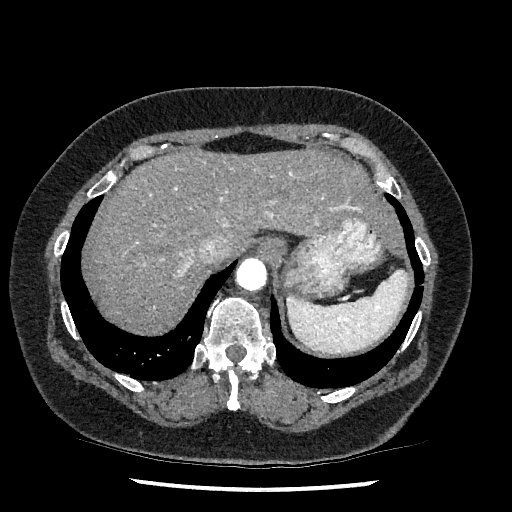 CT; 512x512
The liver is bounded by <box>87,150,406,332</box>.